CT image. Slice 24/217. 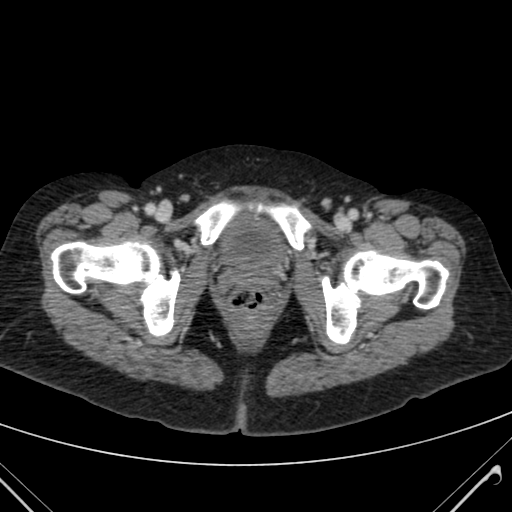

Segmented structures:
- urinary bladder: [213,212,295,274]